Field of view 240 mm wide, 1.00 mm slice spacing.
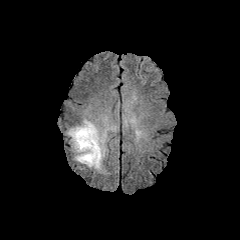
FLAIR MRI.
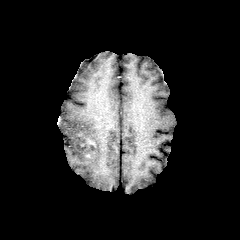
T1-weighted MR image.
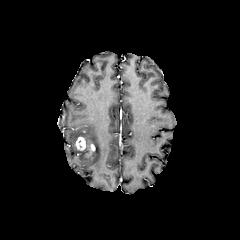
Post-contrast T1-weighted MR image.
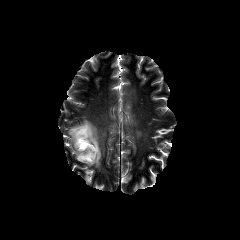
Same slice, T2-weighted MR image.
Enhancing tumor at l=88, t=144, r=95, b=154; l=74, t=137, r=86, b=150.
Non-enhancing tumor core at l=77, t=140, r=96, b=156.
Edema at l=66, t=116, r=115, b=171; l=124, t=108, r=131, b=125.